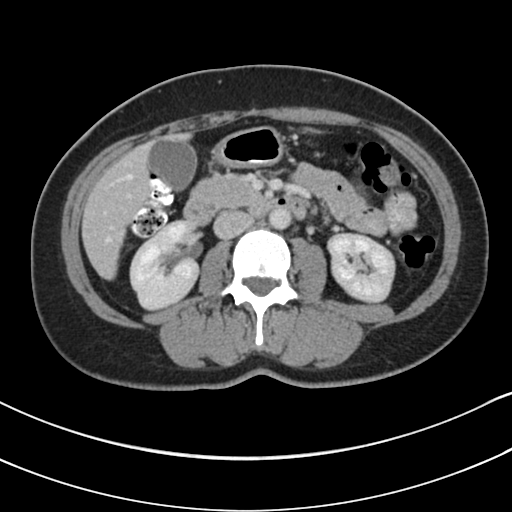 CT image

<segmentation>
  <pancreas>left=195, top=174, right=262, bottom=210</pancreas>
</segmentation>